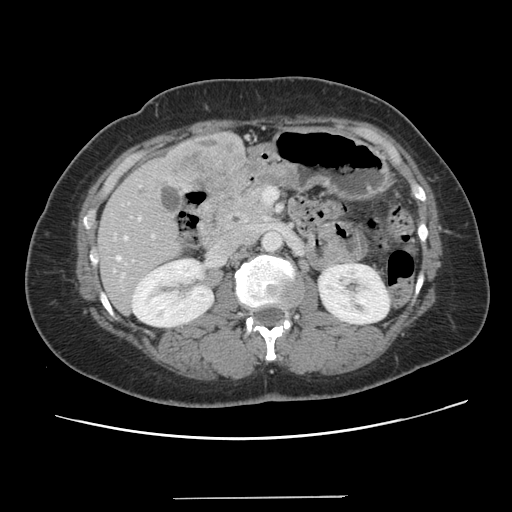 512x512, Abdomen, Computed tomography
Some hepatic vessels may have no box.
Liver tumor at bbox=[174, 135, 241, 186].
Hepatic vessel at bbox=[117, 256, 120, 260]; bbox=[114, 234, 116, 238]; bbox=[122, 274, 124, 276]; bbox=[124, 236, 127, 239]; bbox=[113, 269, 115, 271]; bbox=[138, 217, 141, 220]; bbox=[152, 235, 154, 237].